Slice index 104; Brain; Image size 240x240; Field of view 240x240 mm
FLAIR MR.
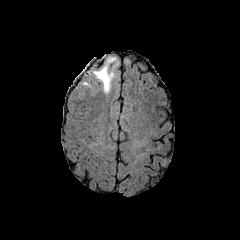
T1-weighted MRI.
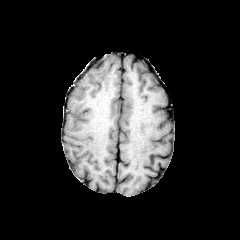
Post-contrast T1-weighted magnetic resonance.
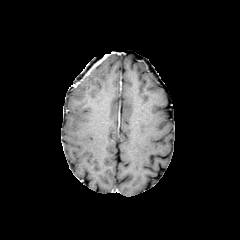
T2-weighted magnetic resonance.
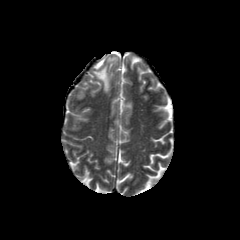
Edema: box(90, 56, 117, 92).